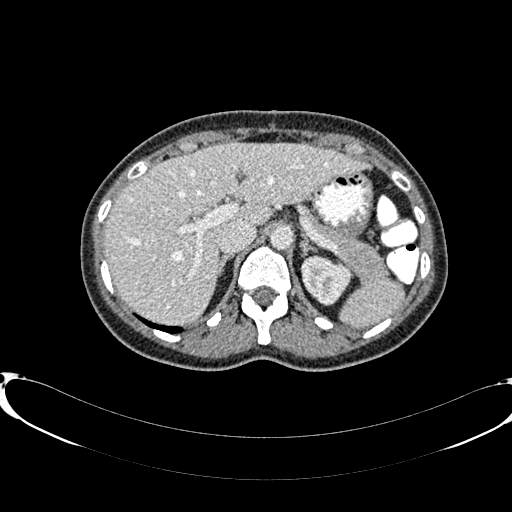 CT slice
<segmentation>
  <liver><bbox>104, 144, 368, 323</bbox></liver>
  <kidney><bbox>303, 258, 348, 303</bbox></kidney>
</segmentation>